FLAIR magnetic resonance.
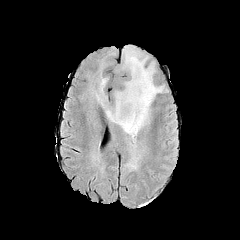
T1-weighted MRI.
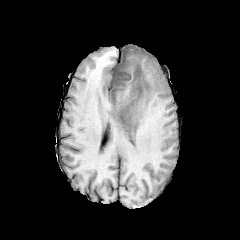
Post-contrast T1-weighted magnetic resonance.
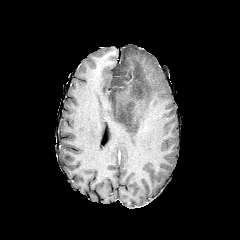
T2-weighted magnetic resonance.
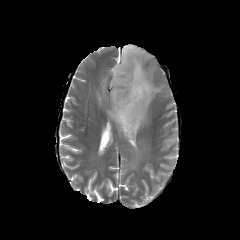
240x240 px
The edema is bounded by box(106, 45, 163, 170). 2 non-enhancing tumor core regions are located at box(133, 83, 141, 98); box(116, 101, 138, 119).